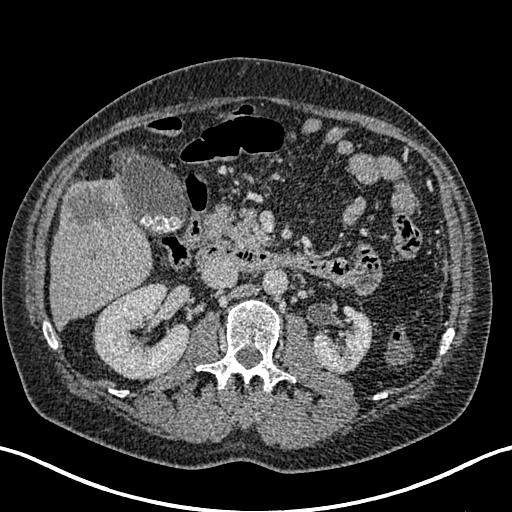
Computed tomography. Liver. 512x512. Findings:
• kidney: l=95, t=285, r=188, b=377; l=314, t=308, r=371, b=372
• liver: l=50, t=197, r=153, b=328; l=94, t=178, r=122, b=198
• focal liver lesion: l=65, t=182, r=125, b=228